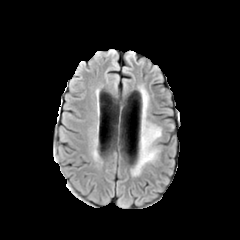
FLAIR magnetic resonance.
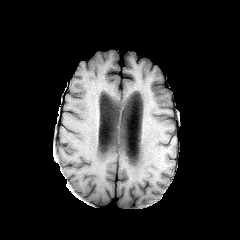
T1-weighted MR image of the same slice.
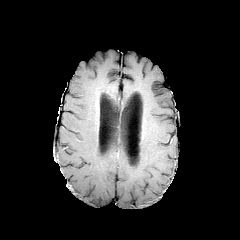
Post-contrast T1-weighted MR image.
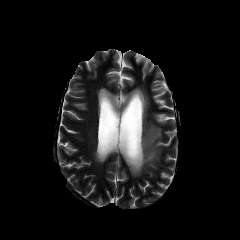
Same slice, T2-weighted MR.
Brain
Edema at 132, 92, 161, 175.